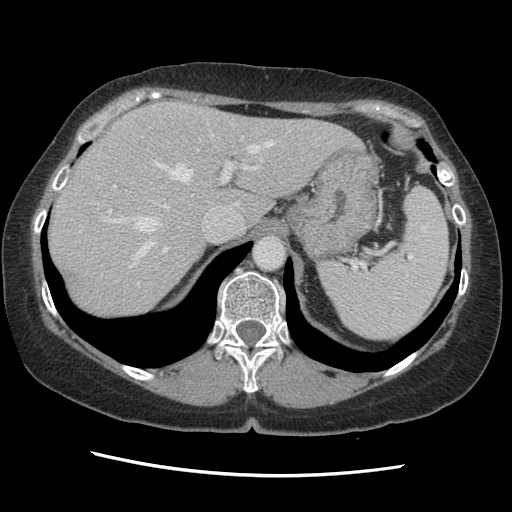
CT scan slice | 512x512
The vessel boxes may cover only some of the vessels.
{"partial": true, "hepatic_vessel": {"n_total": 17, "boxes": ["<bbox>163, 247, 167, 251</bbox>", "<bbox>242, 165, 258, 169</bbox>", "<bbox>100, 215, 160, 231</bbox>", "<bbox>169, 164, 192, 180</bbox>", "<bbox>154, 201, 168, 209</bbox>", "<bbox>222, 162, 232, 181</bbox>", "<bbox>241, 136, 243, 139</bbox>", "<bbox>113, 185, 115, 187</bbox>", "<bbox>153, 162, 166, 168</bbox>", "<bbox>135, 240, 153, 259</bbox>", "<bbox>265, 140, 273, 146</bbox>", "<bbox>129, 265, 132, 267</bbox>", "<bbox>209, 131, 212, 136</bbox>", "<bbox>247, 144, 259, 152</bbox>", "<bbox>108, 209, 110, 212</bbox>"]}}